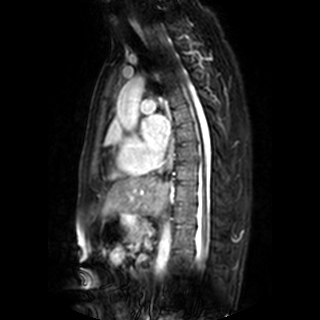 Heart, MRI

The left atrium is at [143, 115, 170, 151].